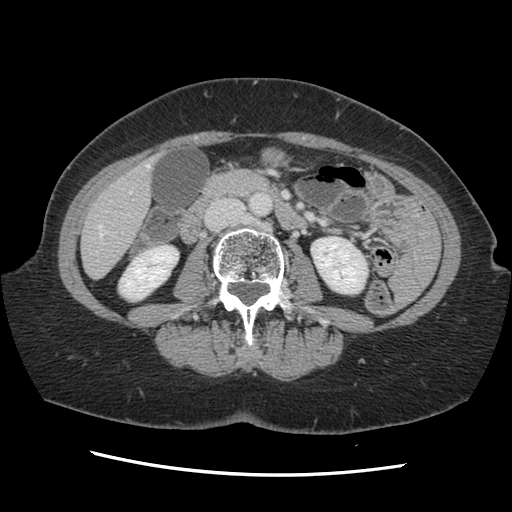 Computed tomography, Image size 512x512
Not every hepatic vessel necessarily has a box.
Findings:
- hepatic vessel: box=[98, 225, 106, 235]; box=[146, 163, 149, 167]